Slice 55 of 155; Head
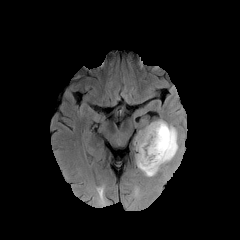
FLAIR MR.
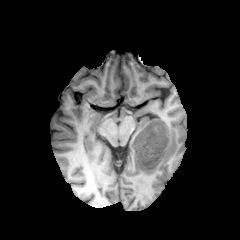
T1-weighted MRI.
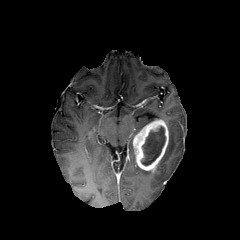
Post-contrast T1-weighted MR of the same slice.
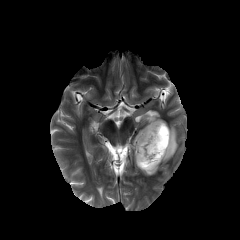
T2-weighted MRI.
The non-enhancing tumor core is located at left=142, top=126, right=165, bottom=165. The edema lies within left=143, top=121, right=178, bottom=176. The enhancing tumor appears at left=133, top=119, right=168, bottom=171.